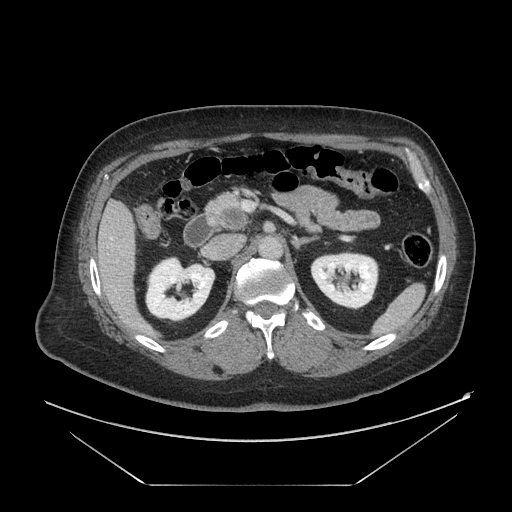

Computed tomography

pancreatic tumor: 221:207:244:227 | pancreas: 207:194:247:229, 295:215:320:233